Slice 88 of 155; Field of view 240x240 mm
FLAIR MRI.
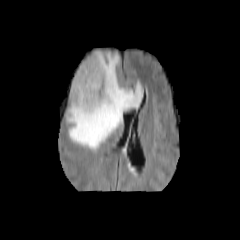
T1-weighted MR image.
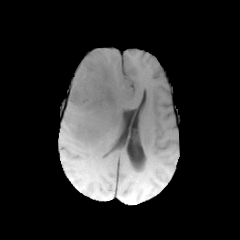
Post-contrast T1-weighted MR image.
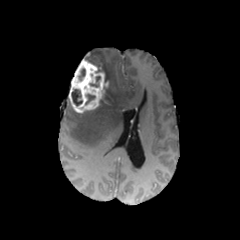
T2-weighted magnetic resonance.
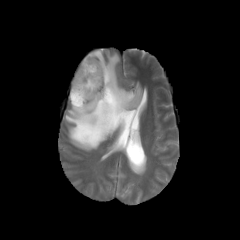
Non-enhancing tumor core: bounding box [99,87,108,105], [71,89,83,105], [89,60,105,75].
Enhancing tumor: bounding box [68,59,108,113].
Edema: bounding box [65,50,142,151].